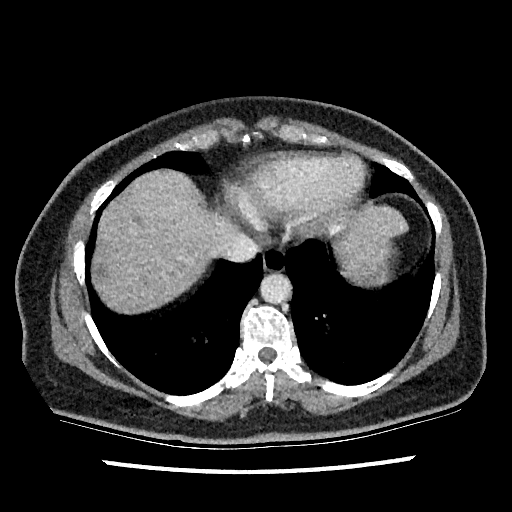 Computed tomography | Image size 512x512

The hepatic lesion is at region(95, 266, 107, 277). 2 liver regions are bounded by region(94, 170, 231, 310); region(344, 208, 406, 275).